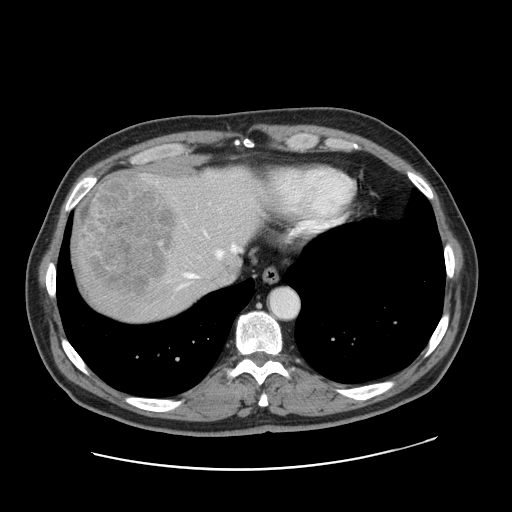 CT scan slice
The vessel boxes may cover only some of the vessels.
{
  "liver_tumor": [
    "box(72, 172, 175, 299)"
  ],
  "hepatic_vessel": [
    "box(231, 244, 241, 252)",
    "box(179, 283, 187, 287)",
    "box(203, 230, 206, 234)",
    "box(238, 260, 240, 264)",
    "box(216, 250, 223, 257)"
  ]
}